Computed tomography, Slice 40/89, 512x512 px 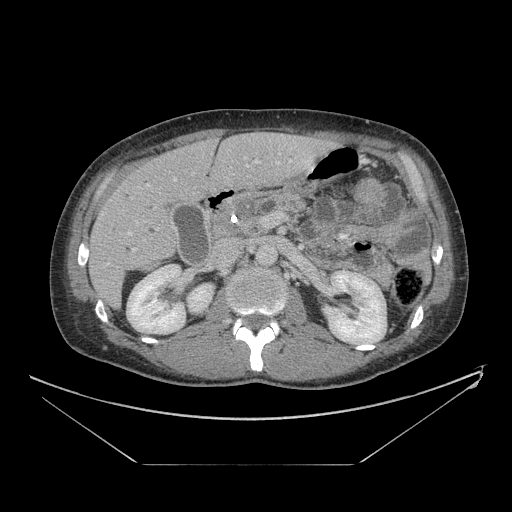
The pancreatic tumor is at 233 199 258 219. The pancreas is located at 214 187 304 238.